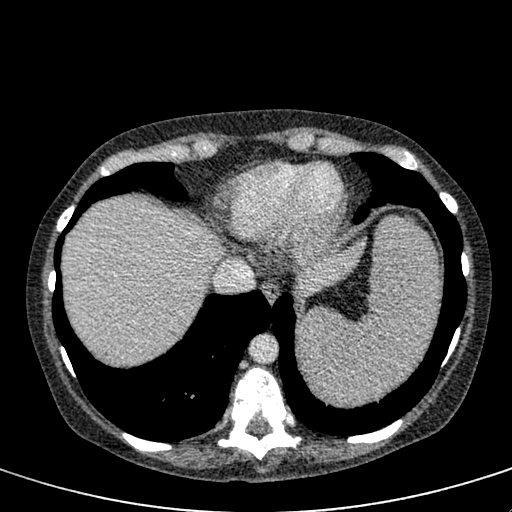

Abdomen | 512x512 px | Computed tomography
2 liver regions are located at region(298, 243, 364, 294); region(62, 199, 220, 364).